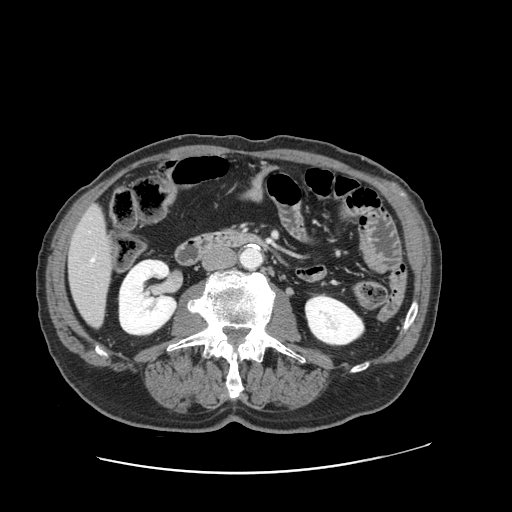
CT image, Abdomen

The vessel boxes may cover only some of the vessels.
The hepatic vessel is located at bbox=[91, 258, 93, 261].